Medial temporal lobe; Slice index 15; MRI 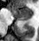
The posterior hippocampus lies within [x1=17, y1=19, x2=27, y2=20]. The anterior hippocampus lies within [x1=12, y1=8, x2=32, y2=18].